Abdomen, Image size 512x512, CT image
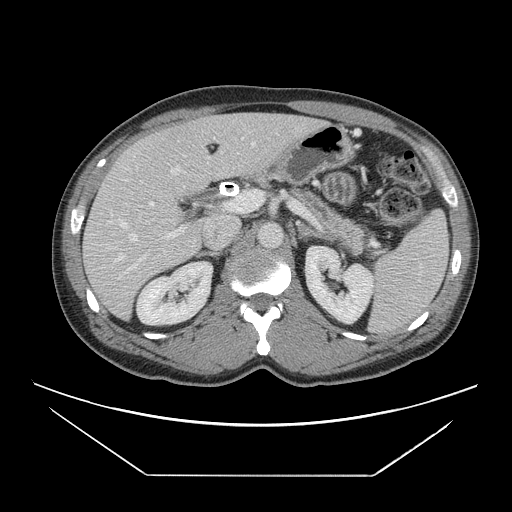 Annotated regions:
• pancreas: (x1=293, y1=190, x2=364, y2=253)